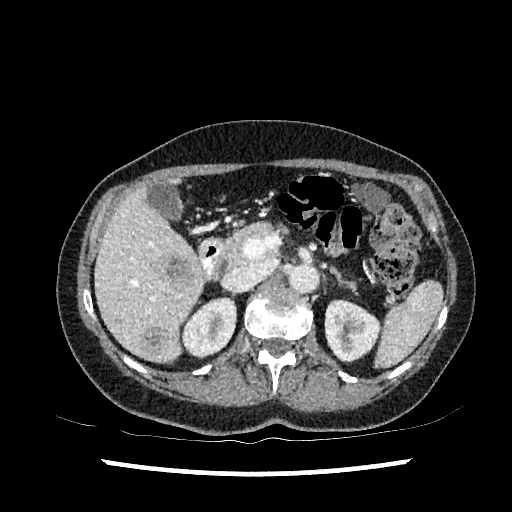
CT scan slice
Kidney: 183,299,235,355; 325,301,378,360.
Focal liver lesion: 157,257,200,286; 140,327,173,356.
Liver: 95,187,201,361.